FLAIR MRI.
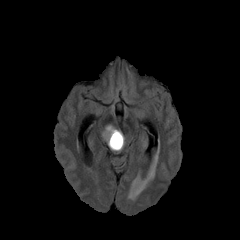
T1-weighted MR image.
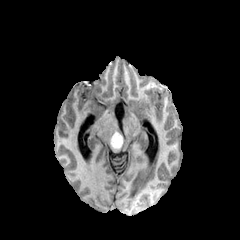
Post-contrast T1-weighted MRI.
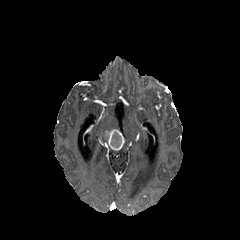
T2-weighted MR image.
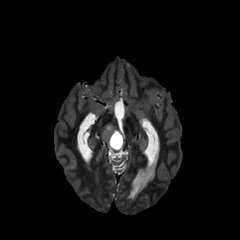
Brain
Segmented structures:
* enhancing tumor: 107,129,125,151
* edema: 101,123,116,144
* non-enhancing tumor core: 110,131,121,148